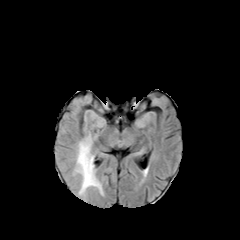
FLAIR magnetic resonance.
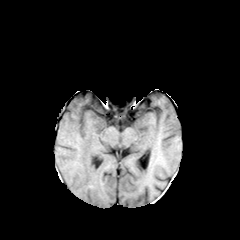
T1-weighted MR.
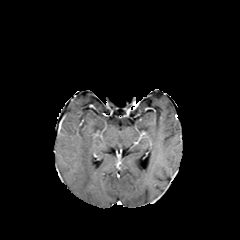
Post-contrast T1-weighted MR of the same slice.
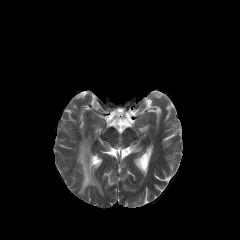
T2-weighted MRI of the same slice.
Image size 240x240
Edema at <box>75,136,102,195</box>.